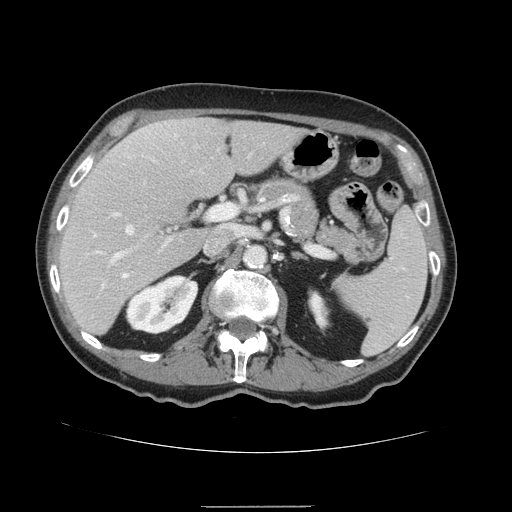
Abdomen. CT image. {
  "spleen": [
    "[335, 208, 428, 354]"
  ]
}